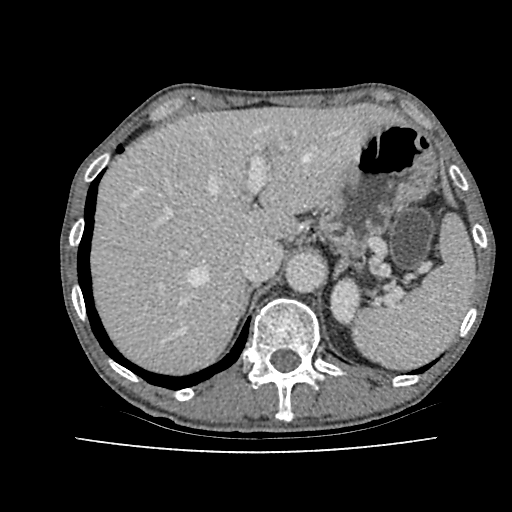

CT slice, Abdomen
• liver: (90,105,394,374)
• kidney: (332,282,357,321)